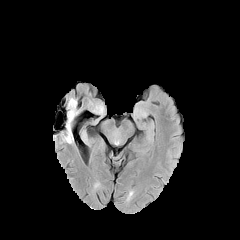
FLAIR MR.
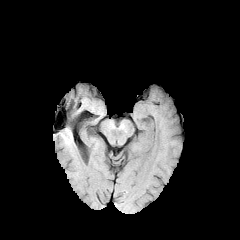
T1-weighted MR image of the same slice.
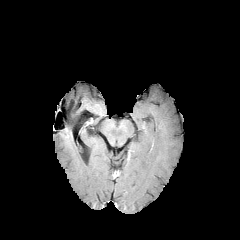
Post-contrast T1-weighted MRI.
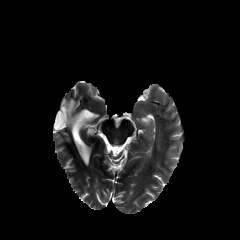
Same slice, T2-weighted MRI.
Brain
Annotated regions:
• edema: <bbox>64, 97, 79, 138</bbox>